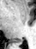
Medial temporal lobe, MRI
Posterior hippocampus = [15,40,22,42].